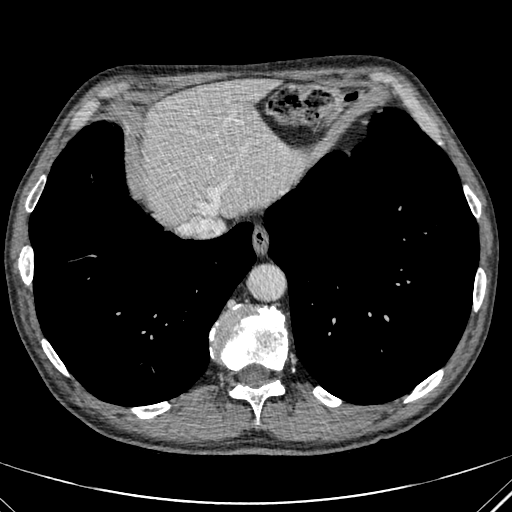
Liver; CT scan slice
{
  "liver": [
    {"x1": 143, "y1": 79, "x2": 295, "y2": 222}
  ]
}